Field of view 240 mm wide, 1.00 mm slice spacing; Slice index 42
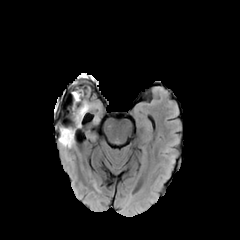
FLAIR MR image.
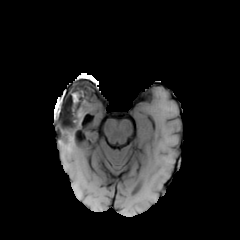
T1-weighted MRI.
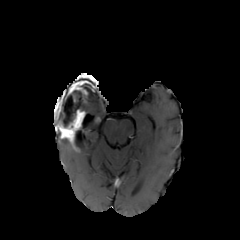
Same slice, post-contrast T1-weighted MR.
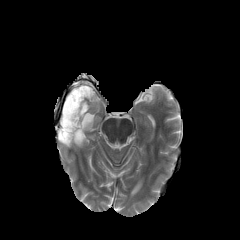
T2-weighted MR image.
The enhancing tumor appears at [x1=56, y1=109, x2=84, y2=141]. The non-enhancing tumor core appears at [x1=56, y1=93, x2=79, y2=126]. 2 edema regions appear at [x1=75, y1=92, x2=90, y2=112], [x1=60, y1=140, x2=74, y2=149].